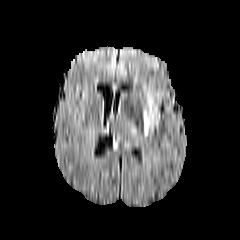
FLAIR MR.
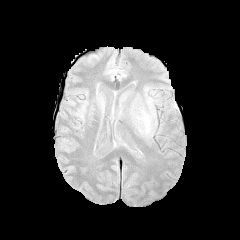
T1-weighted MR.
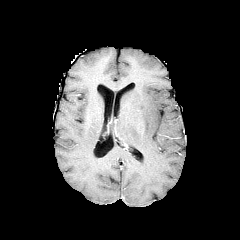
Post-contrast T1-weighted magnetic resonance.
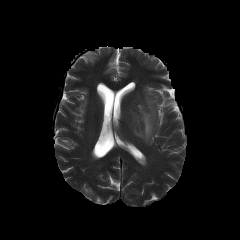
Same slice, T2-weighted MR image.
Image size 240x240; Head
The edema lies within <box>143,98,155,135</box>.